Abdomen. Slice index 77. CT scan slice.
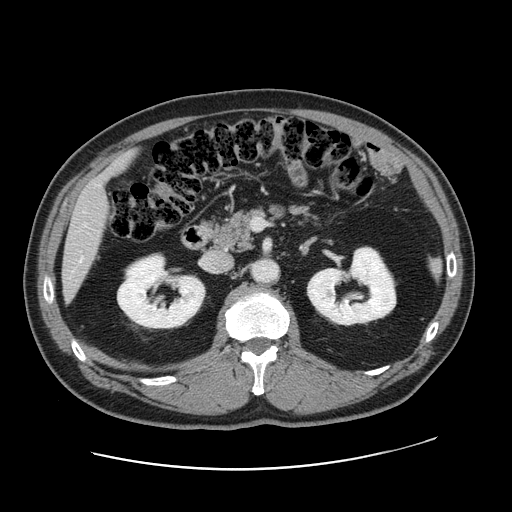
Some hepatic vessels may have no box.
Hepatic vessel — 79,257,82,262; 67,293,70,297; 102,197,106,206; 94,154,127,184; 84,223,86,225.